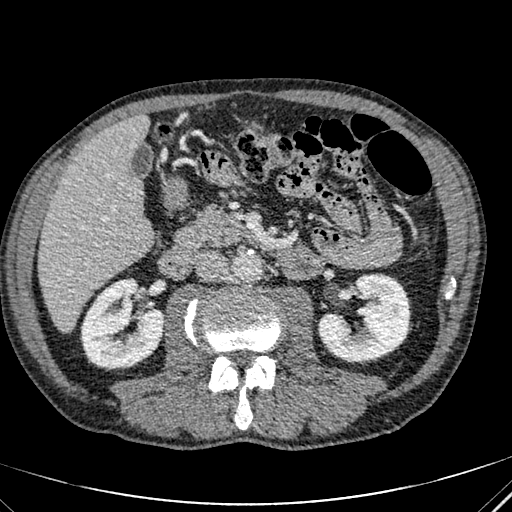

Image size 512x512 | CT image
The liver lies within (39, 114, 152, 332). 2 kidney regions are located at (82, 280, 162, 366), (319, 275, 408, 360).